CT | Liver | Image width 377 mm 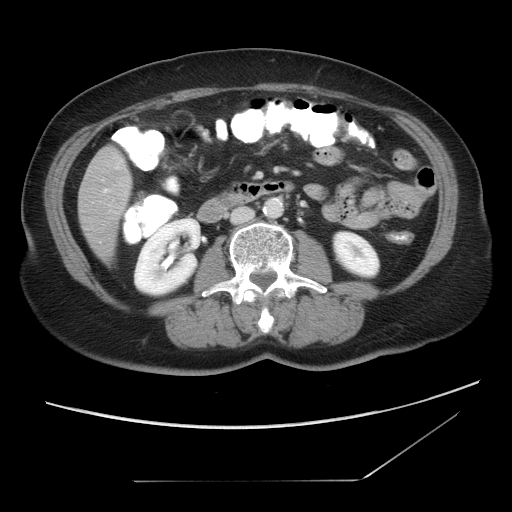

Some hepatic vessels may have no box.
Hepatic vessel = 117 163 120 169, 104 189 107 192.